240x240, Head
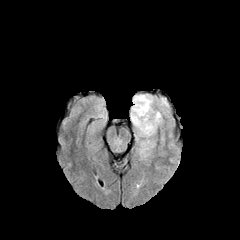
FLAIR MR image.
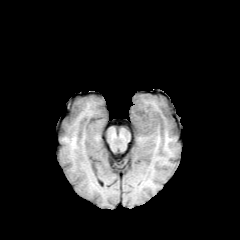
T1-weighted magnetic resonance.
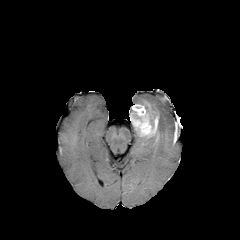
Same slice, post-contrast T1-weighted MRI.
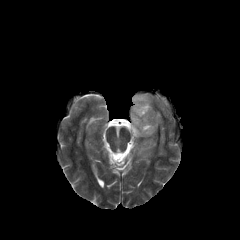
T2-weighted MR.
<segmentation>
  <edema>[132, 94, 170, 126], [133, 130, 156, 160]</edema>
  <non-enhancing_tumor_core>[129, 110, 141, 119], [136, 100, 159, 128]</non-enhancing_tumor_core>
  <enhancing_tumor>[129, 104, 158, 137]</enhancing_tumor>
</segmentation>